Image width 373 mm. Slice 377/771. CT image.

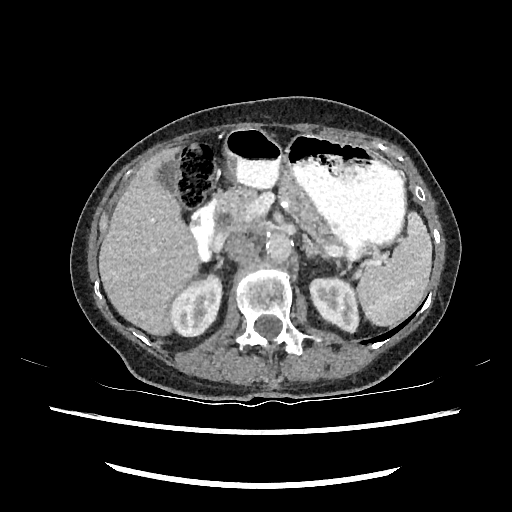
Liver — bbox(99, 148, 198, 334).
Kidney — bbox(171, 278, 220, 335); bbox(311, 279, 357, 329).